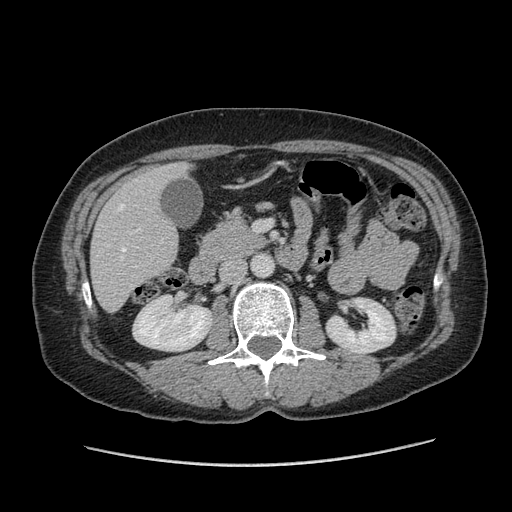
Computed tomography, Liver
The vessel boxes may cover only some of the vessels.
The hepatic vessel lies within 134, 230, 139, 231.